FLAIR MR.
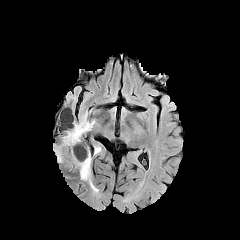
T1-weighted magnetic resonance.
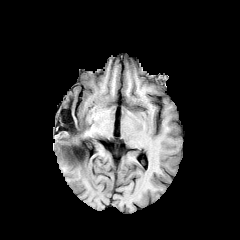
Post-contrast T1-weighted MR image.
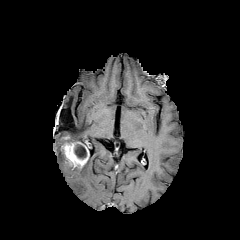
T2-weighted MRI.
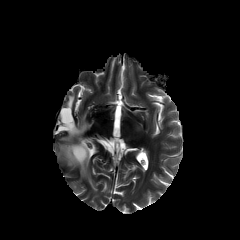
240x240
3 edema regions are located at 55,140,63,162; 76,153,98,192; 57,111,94,146. The enhancing tumor lies within 61,142,89,167. 2 non-enhancing tumor core regions appear at 58,134,76,151; 74,142,87,160.